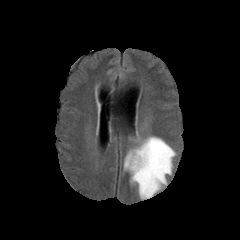
FLAIR magnetic resonance.
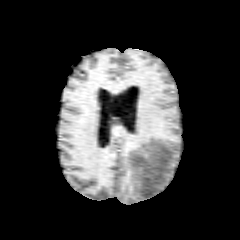
T1-weighted magnetic resonance of the same slice.
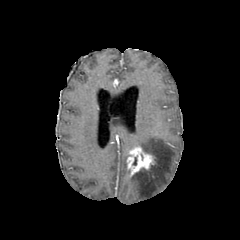
Same slice, post-contrast T1-weighted magnetic resonance.
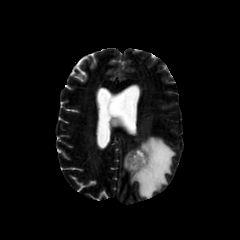
T2-weighted MR image of the same slice.
Brain, 240x240 px
enhancing_tumor:
  - left=127, top=147, right=154, bottom=175
edema:
  - left=124, top=154, right=130, bottom=172
  - left=130, top=136, right=176, bottom=199